Slice 63 of 155, Head, Field of view 240 mm wide, 1.00 mm slice spacing
FLAIR MR image.
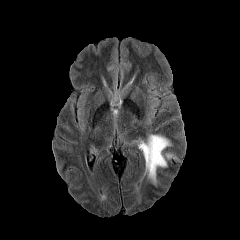
T1-weighted MRI.
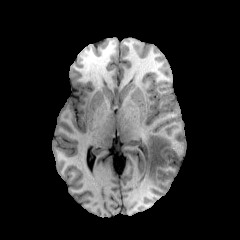
Post-contrast T1-weighted MRI.
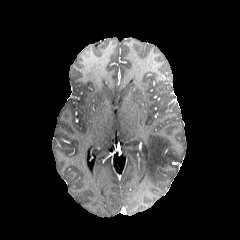
T2-weighted MR.
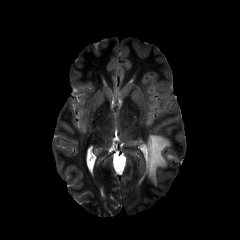
Edema: bounding box bbox=[142, 134, 176, 186].